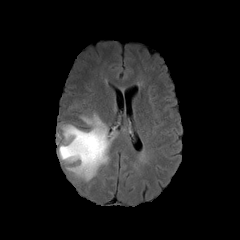
FLAIR MRI.
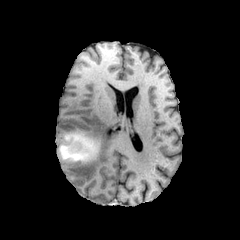
T1-weighted MR image of the same slice.
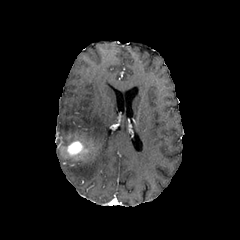
Same slice, post-contrast T1-weighted MR.
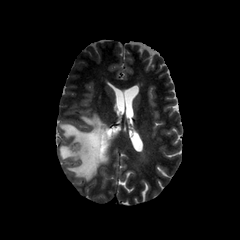
Same slice, T2-weighted magnetic resonance.
Head; Image size 240x240
Segmented structures:
- non-enhancing tumor core: 60:138:99:158
- edema: 60:156:76:163, 62:114:117:180
- enhancing tumor: 68:142:83:154